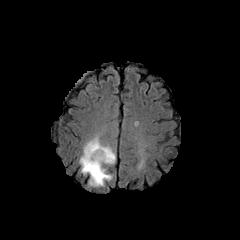
FLAIR MR image.
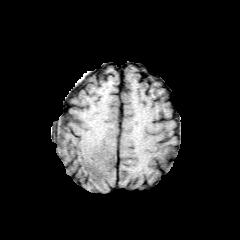
Same slice, T1-weighted MRI.
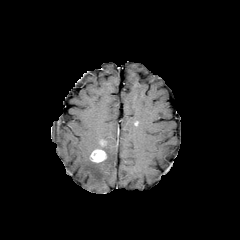
Same slice, post-contrast T1-weighted MRI.
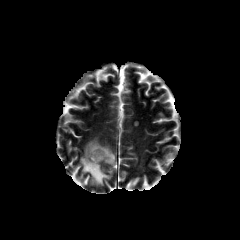
T2-weighted MR image of the same slice.
Image size 240x240. Brain.
• enhancing tumor: region(89, 148, 107, 162)
• edema: region(79, 136, 116, 187)